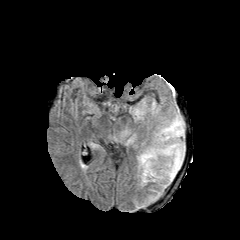
FLAIR magnetic resonance.
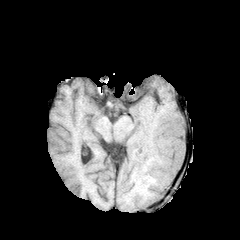
T1-weighted MR image of the same slice.
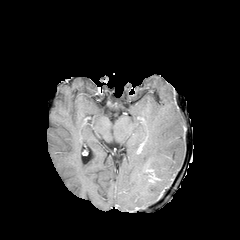
Post-contrast T1-weighted magnetic resonance of the same slice.
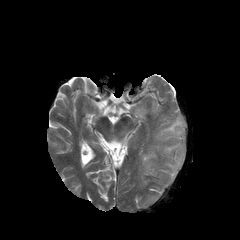
T2-weighted magnetic resonance.
240x240.
Findings:
- edema: 157,116,184,141; 138,143,185,190